Brain.
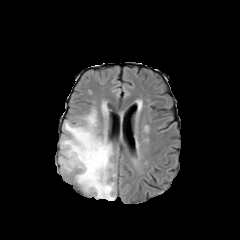
FLAIR MRI.
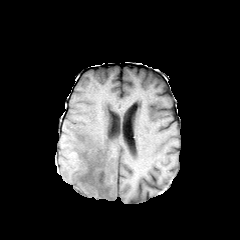
T1-weighted magnetic resonance.
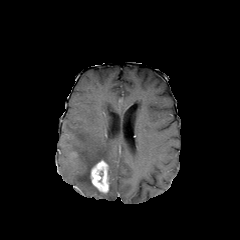
Same slice, post-contrast T1-weighted MRI.
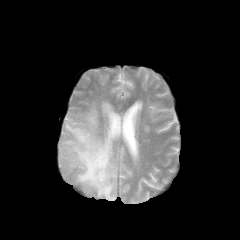
Same slice, T2-weighted MR image.
2 edema regions are bounded by 59, 110, 116, 200; 102, 107, 108, 117. The enhancing tumor is located at 90, 160, 109, 193.